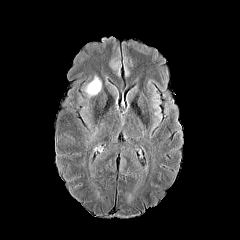
FLAIR MR.
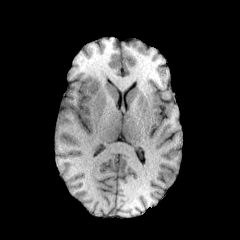
T1-weighted magnetic resonance.
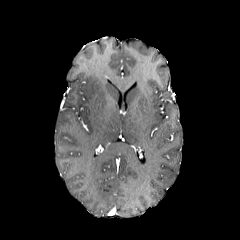
Post-contrast T1-weighted MR.
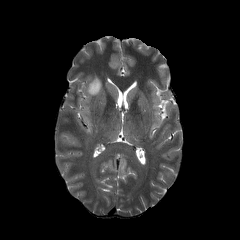
T2-weighted magnetic resonance.
Head; 240x240 px
Edema at (x1=84, y1=75, x2=101, y2=97).